Slice index 36; Head; 240x240 px; Image width 240 mm
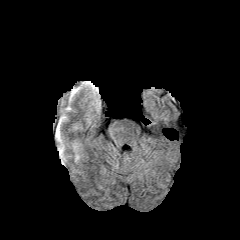
FLAIR magnetic resonance.
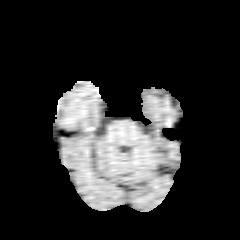
Same slice, T1-weighted magnetic resonance.
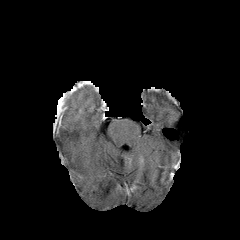
Same slice, post-contrast T1-weighted MR.
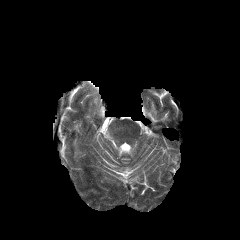
T2-weighted MR of the same slice.
Edema: l=60, t=143, r=65, b=160.